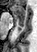
MR image
anterior_hippocampus:
  - <box>12,6,24,18</box>
posterior_hippocampus:
  - <box>15,19,24,32</box>